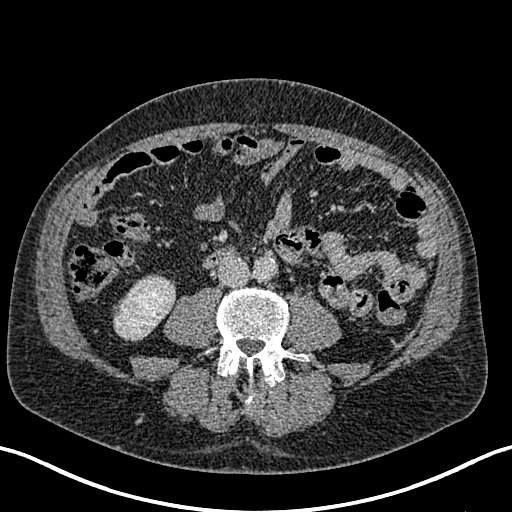 Computed tomography. Abdomen.

Kidney: left=111, top=278, right=172, bottom=339.